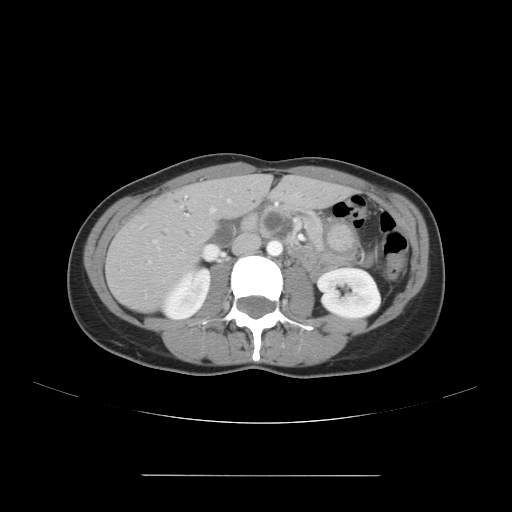
CT scan slice | Image size 512x512

Findings:
• pancreatic tumor: 264:210:293:240
• pancreas: 260:204:325:252